Slice index 40 | Field of view 442 mm wide, 2.50 mm slice spacing | CT scan slice

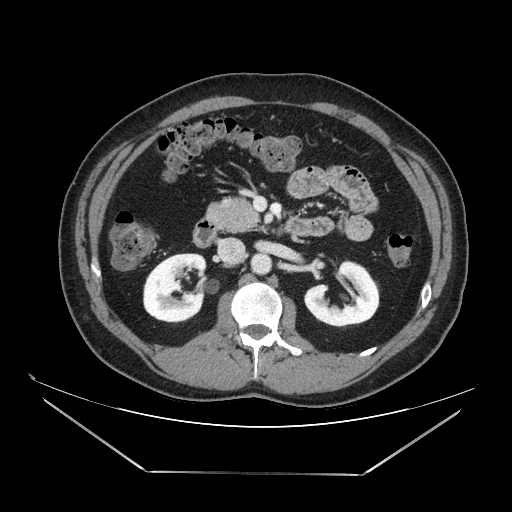 Segmented structures:
• pancreas: [207, 197, 259, 232]